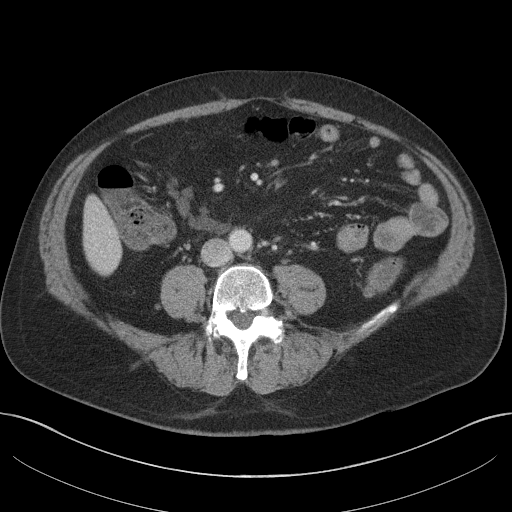 512x512 | CT slice
{"liver": ["(left=84, top=198, right=121, bottom=272)"]}